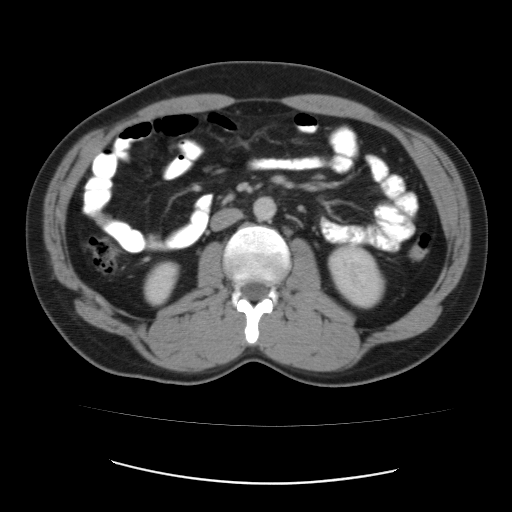

CT image
Colon tumor: x1=410 y1=244 x2=426 y2=261.